Magnetic resonance, Slice 11 of 40, Hippocampus

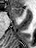 Anterior hippocampus: <bbox>12, 7, 23, 16</bbox>.